Liver | CT slice
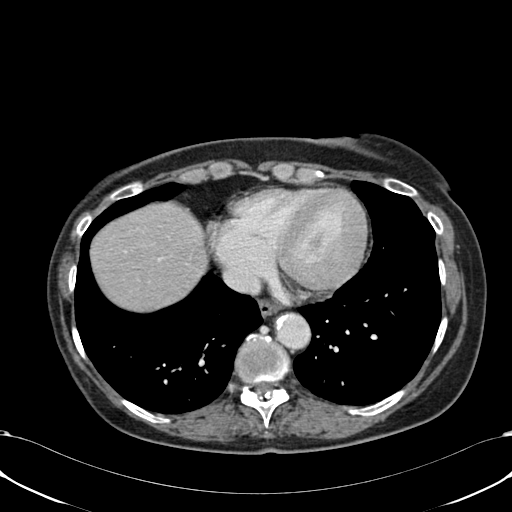 The liver is at 91 203 205 309.